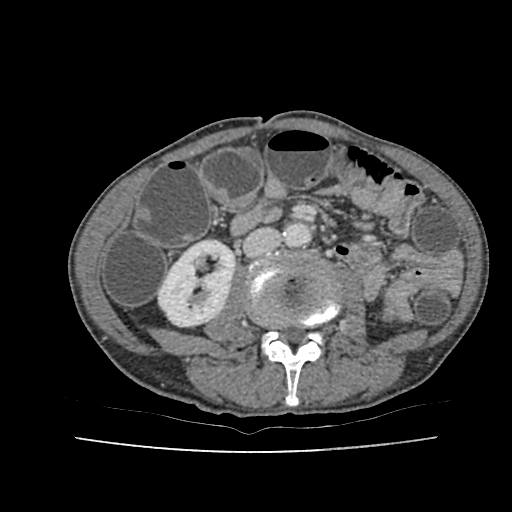
CT image. Image size 512x512.

Annotated regions:
• kidney: box=[159, 241, 234, 326]